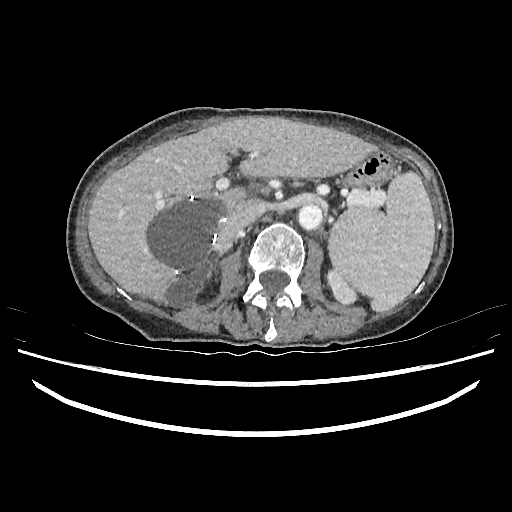
Computed tomography | Image size 512x512

The focal liver lesion is located at l=148, t=200, r=218, b=305. The kidney is located at l=328, t=271, r=355, b=296. The liver is bounded by l=89, t=118, r=372, b=306.